CT scan slice.
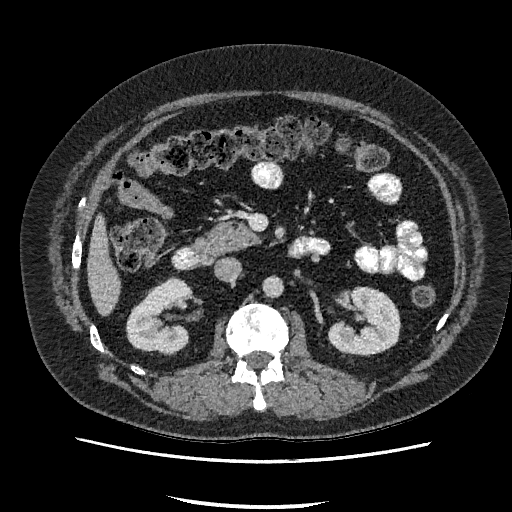

liver: (88,218,120,314) | kidney: (127,280,189,352), (329,288,399,353)